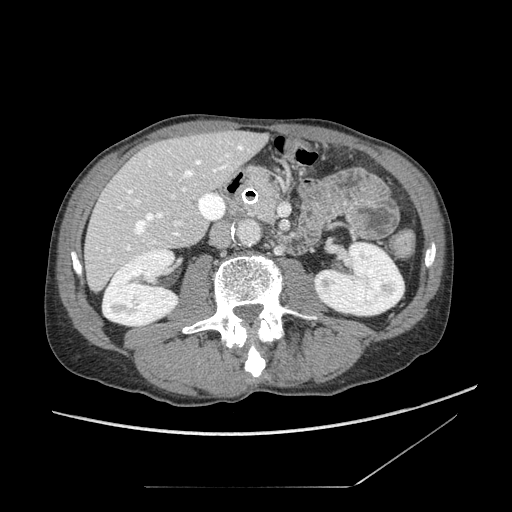

CT, Abdomen
Pancreas = (248, 170, 279, 223).